240x240.
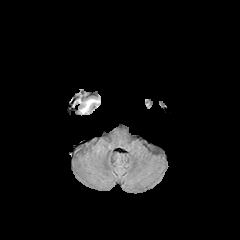
FLAIR MRI.
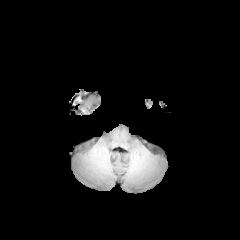
T1-weighted MR image of the same slice.
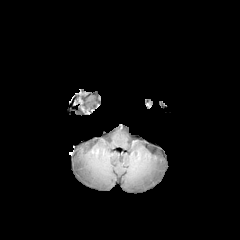
Post-contrast T1-weighted MR of the same slice.
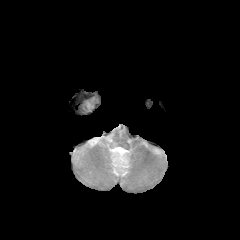
T2-weighted MR image.
{"edema": ["(83,99,93,111)"]}